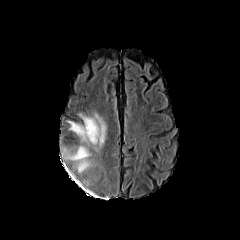
FLAIR MR image.
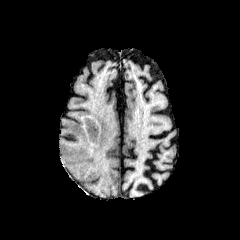
T1-weighted MR image.
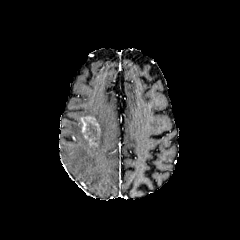
Post-contrast T1-weighted magnetic resonance.
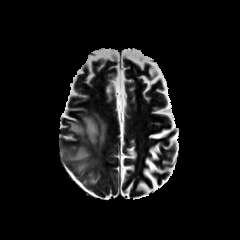
T2-weighted MR.
Brain
enhancing_tumor:
  - [x1=80, y1=115, x2=100, y2=147]
edema:
  - [x1=63, y1=120, x2=97, y2=172]
  - [x1=77, y1=111, x2=106, y2=152]
non-enhancing_tumor_core:
  - [x1=87, y1=123, x2=98, y2=142]